CT. 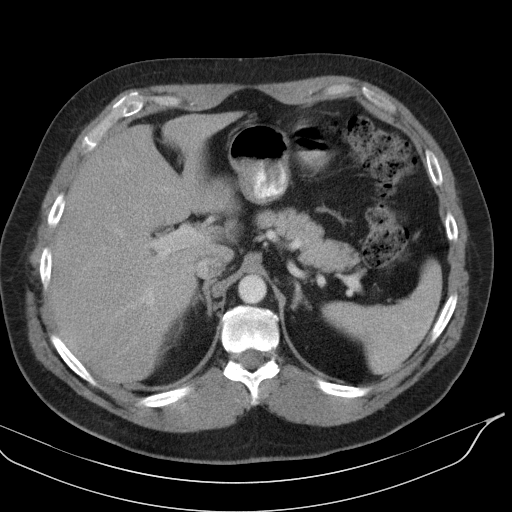

The spleen lies within rect(326, 261, 440, 371).